Slice index 258 | Computed tomography | Field of view 496 mm wide, 0.80 mm slice spacing 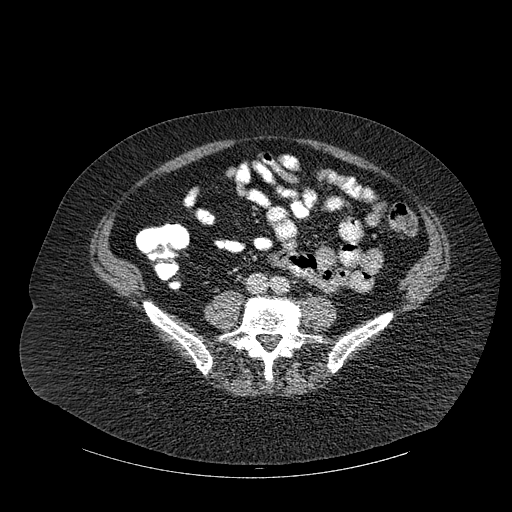
bone: l=328, t=313, r=392, b=372; l=221, t=297, r=321, b=380; l=144, t=302, r=212, b=374